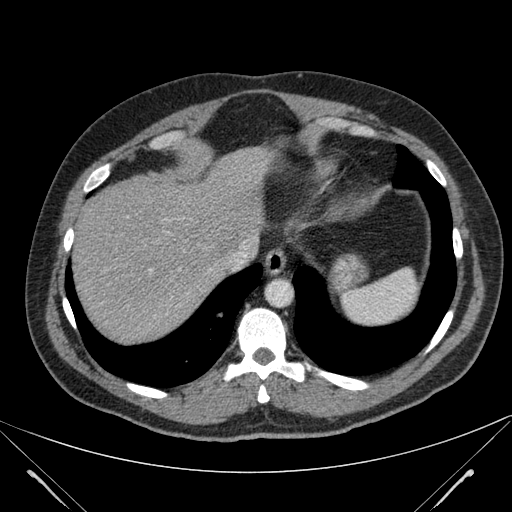 Liver. CT scan slice.

<segmentation>
  <liver>region(72, 147, 274, 344)</liver>
</segmentation>